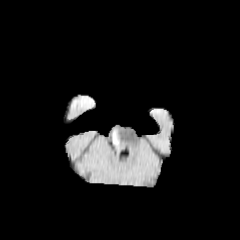
FLAIR MR.
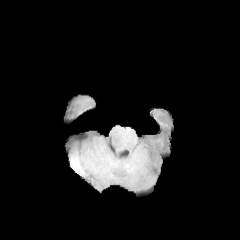
Same slice, T1-weighted MRI.
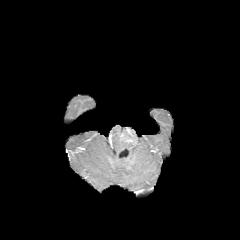
Post-contrast T1-weighted MR image.
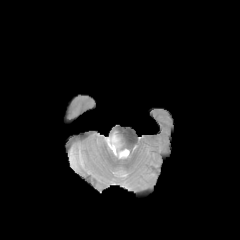
T2-weighted MRI of the same slice.
non-enhancing tumor core: <box>112,136,122,147</box>